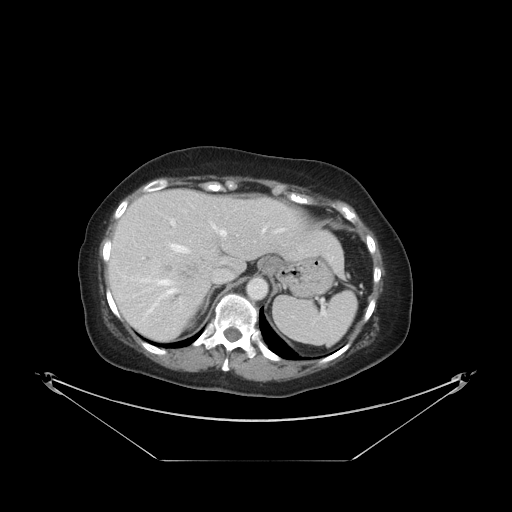

512x512, Abdomen, CT image
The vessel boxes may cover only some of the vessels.
{"liver_tumor": ["[176, 262, 204, 287]", "[163, 262, 173, 272]"], "hepatic_vessel": ["[168, 289, 175, 293]", "[263, 228, 265, 231]", "[211, 224, 225, 236]", "[211, 270, 233, 281]", "[147, 304, 156, 314]", "[158, 279, 170, 285]", "[277, 229, 283, 231]", "[219, 261, 228, 263]", "[244, 265, 245, 268]", "[172, 244, 187, 252]", "[171, 219, 175, 224]"]}